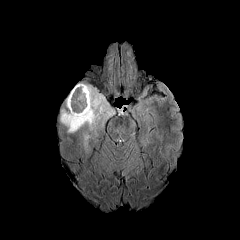
FLAIR MR image.
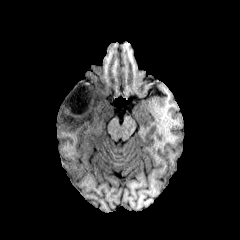
T1-weighted MR image.
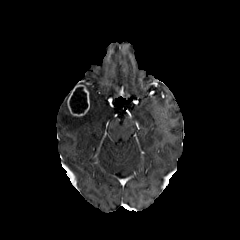
Post-contrast T1-weighted MRI.
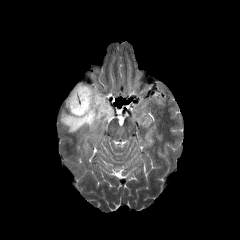
T2-weighted MR.
Image size 240x240
<segmentation>
  <edema>l=83, t=134, r=91, b=153; l=59, t=85, r=114, b=136</edema>
  <enhancing_tumor>l=67, t=85, r=89, b=116</enhancing_tumor>
  <non-enhancing_tumor_core>l=69, t=87, r=87, b=113</non-enhancing_tumor_core>
</segmentation>